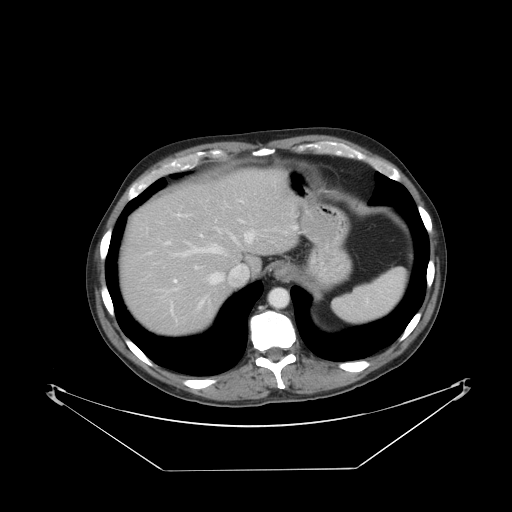

Abdomen, CT image
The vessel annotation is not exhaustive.
The top 15 hepatic vessel regions (of 19) appear at [x1=239, y1=220, x2=243, y2=222], [x1=173, y1=279, x2=176, y2=282], [x1=195, y1=266, x2=201, y2=268], [x1=216, y1=228, x2=220, y2=232], [x1=170, y1=242, x2=226, y2=256], [x1=244, y1=229, x2=254, y2=243], [x1=172, y1=286, x2=179, y2=290], [x1=291, y1=225, x2=297, y2=229], [x1=198, y1=296, x2=210, y2=308], [x1=164, y1=241, x2=171, y2=244], [x1=175, y1=213, x2=190, y2=218], [x1=208, y1=272, x2=224, y2=284], [x1=159, y1=290, x2=168, y2=291], [x1=230, y1=233, x2=238, y2=244], [x1=170, y1=303, x2=176, y2=321].